Abdomen; CT 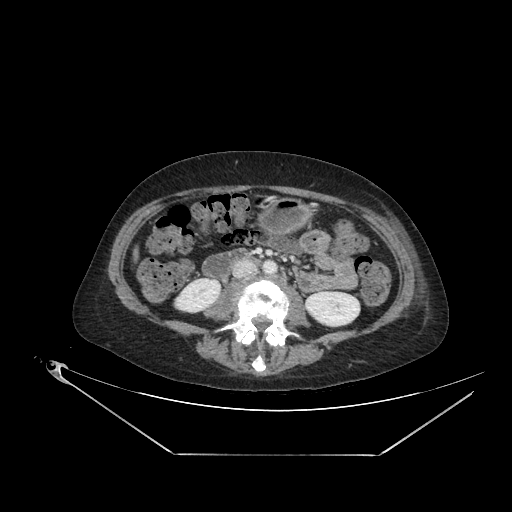
Kidney = l=176, t=279, r=220, b=311; l=306, t=292, r=359, b=325.